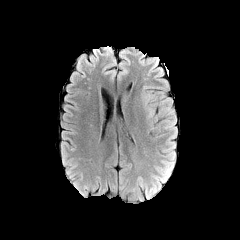
FLAIR MRI.
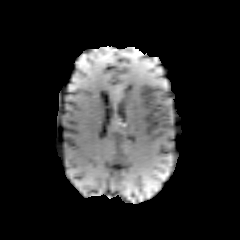
T1-weighted MRI of the same slice.
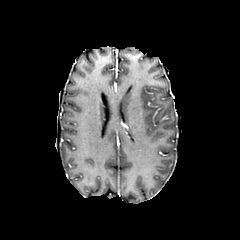
Post-contrast T1-weighted MR image of the same slice.
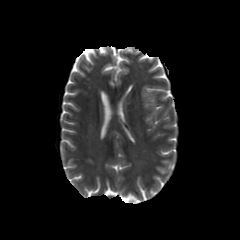
Same slice, T2-weighted MR.
Head
Edema: <bbox>164, 117, 177, 142</bbox>, <bbox>161, 103, 174, 115</bbox>.